Slice 118/144 | Liver | CT image

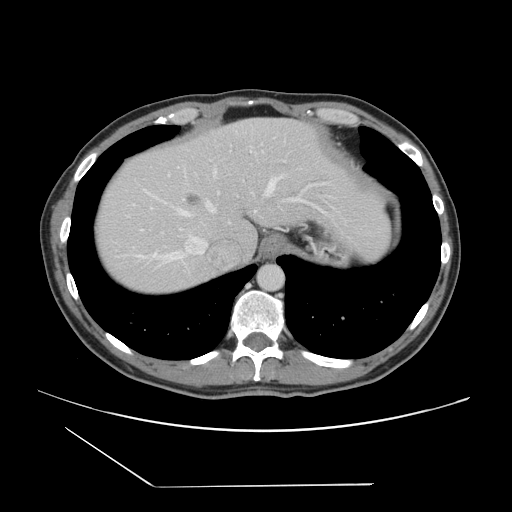
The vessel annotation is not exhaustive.
The liver tumor is bounded by (183, 194, 203, 209). The most prominent 15 hepatic vessel regions (of 19) are bounded by (266, 176, 283, 195), (254, 210, 256, 212), (323, 196, 333, 200), (315, 206, 330, 216), (206, 202, 214, 212), (155, 255, 160, 258), (284, 199, 289, 200), (228, 221, 230, 223), (146, 191, 157, 198), (282, 159, 285, 161), (214, 169, 215, 174), (200, 245, 205, 250), (293, 182, 329, 201), (332, 207, 338, 213), (177, 210, 189, 215).